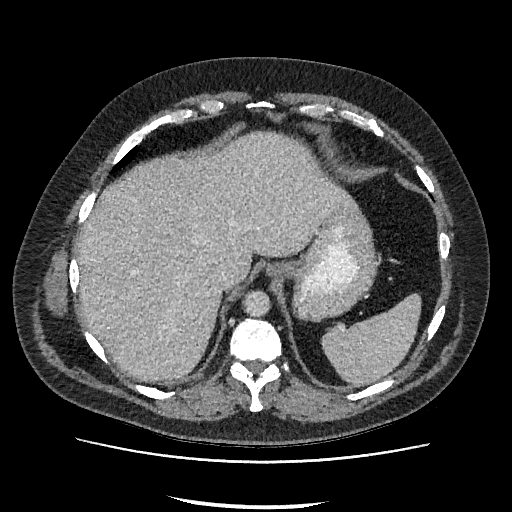 CT scan slice, Image size 512x512
Segmented structures:
- liver: [x1=79, y1=133, x2=356, y2=379]